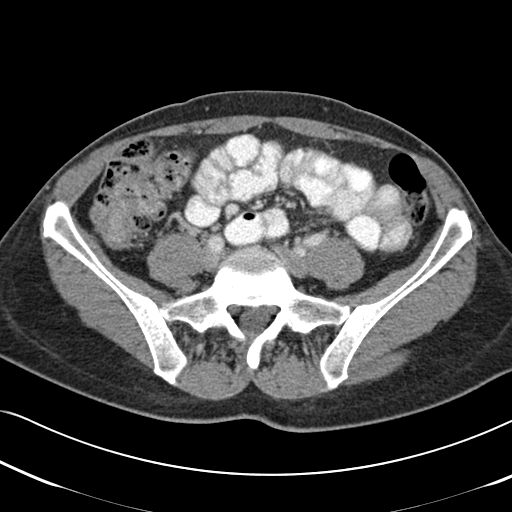

Computed tomography
Colon tumor — l=90, t=158, r=159, b=249.